CT 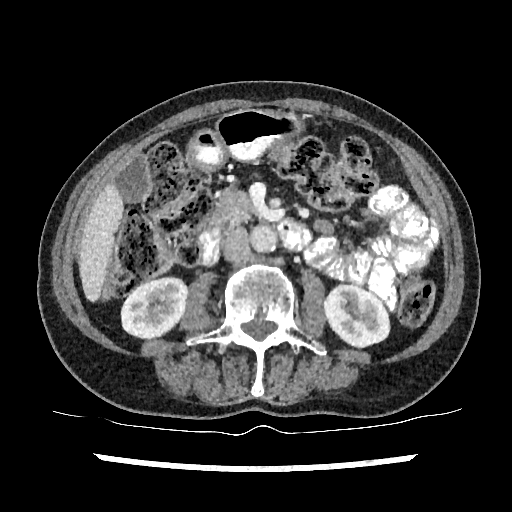
The liver appears at [x1=81, y1=185, x2=122, y2=300]. 2 kidney regions appear at [x1=122, y1=279, x2=186, y2=339], [x1=325, y1=286, x2=388, y2=346].